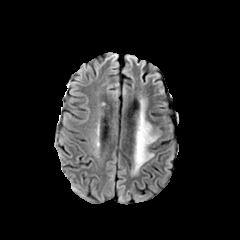
FLAIR magnetic resonance.
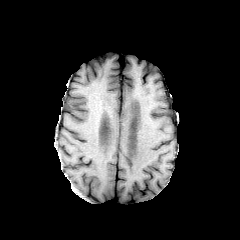
T1-weighted MR of the same slice.
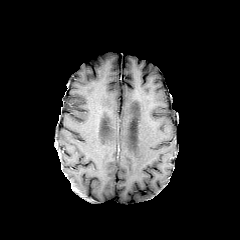
Same slice, post-contrast T1-weighted MRI.
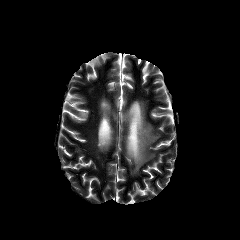
T2-weighted MRI.
Head
- edema: <bbox>132, 100, 158, 172</bbox>